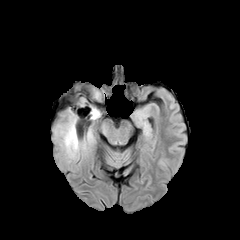
FLAIR MR.
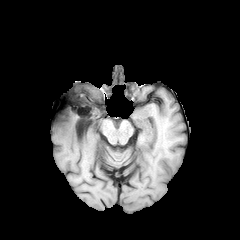
Same slice, T1-weighted magnetic resonance.
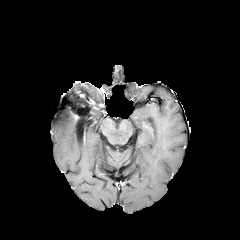
Post-contrast T1-weighted MRI.
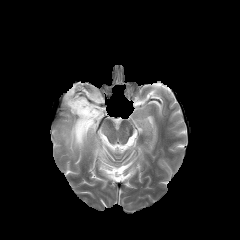
Same slice, T2-weighted magnetic resonance.
240x240 px | Head
Non-enhancing tumor core = bbox=[75, 91, 101, 122].
Edema = bbox=[53, 107, 96, 160]; bbox=[93, 111, 101, 121].